CT 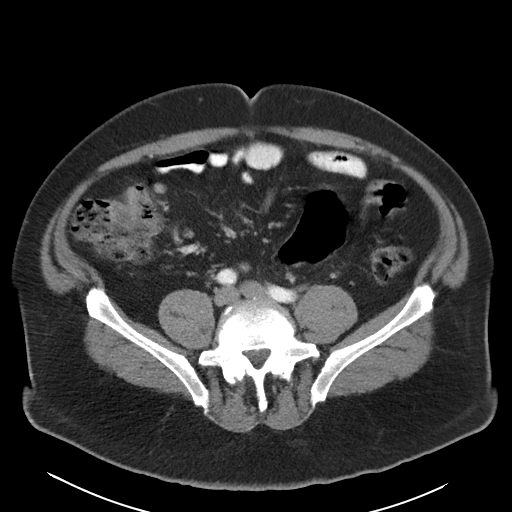 colon tumor: <box>114,188,141,226</box>